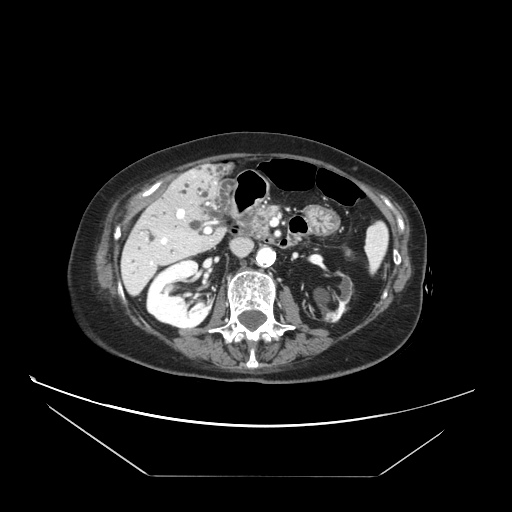
Computed tomography
<segmentation>
  <pancreatic_tumor>256,220,266,235</pancreatic_tumor>
  <pancreas>244,206,278,240</pancreas>
</segmentation>